Computed tomography; 512x512 px

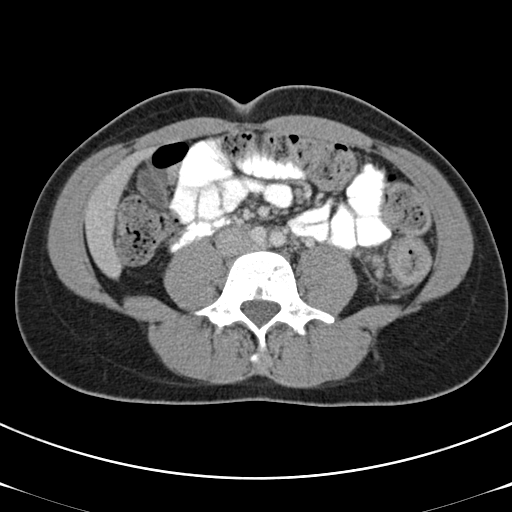

<segmentation>
  <colon_tumor>left=393, top=241, right=428, bottom=280</colon_tumor>
</segmentation>